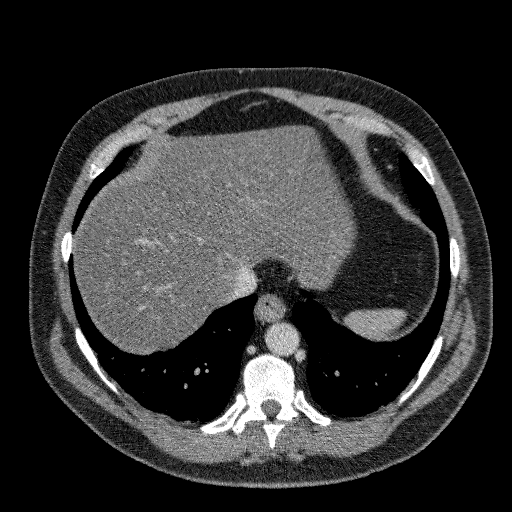
512x512 px, Computed tomography
Liver: bounding box x1=72, y1=125, x2=342, y2=353.